Slice 78/155
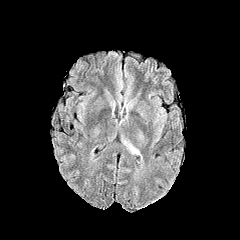
FLAIR MR.
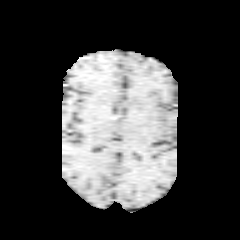
T1-weighted MR.
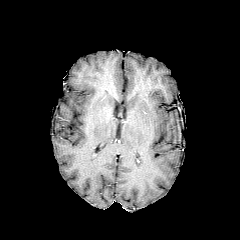
Post-contrast T1-weighted MR.
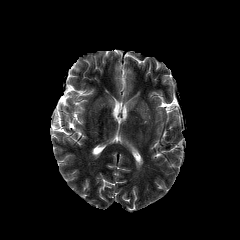
Same slice, T2-weighted MR.
2 edema regions appear at 124,96,134,111; 122,138,140,154.